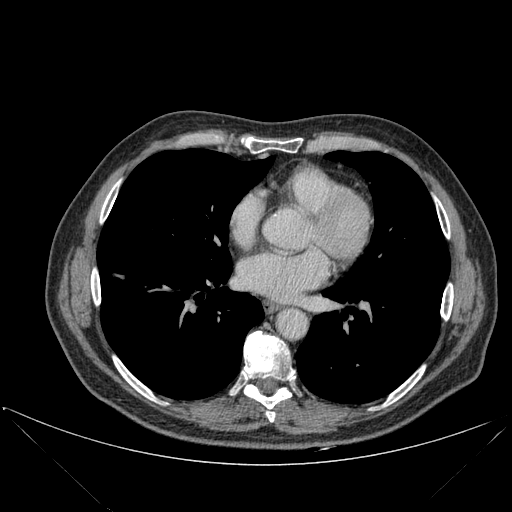 512x512; Thorax; CT

{"bone": ["<box>440,283,453,320</box>", "<box>382,365,425,406</box>", "<box>112,356,157,402</box>", "<box>434,196,450,238</box>", "<box>230,331,294,422</box>", "<box>99,178,121,223</box>", "<box>91,267,100,305</box>", "<box>245,137,302,153</box>"], "lung": ["<box>98,149,267,398</box>", "<box>297,152,448,402</box>"]}